CT image; Slice 326 of 771; Image width 400 mm 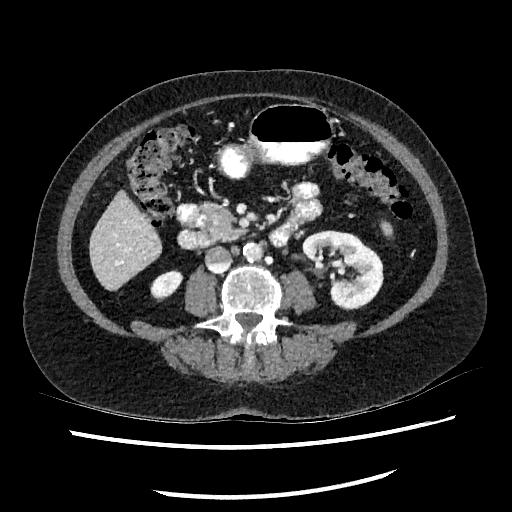

The liver is bounded by <bbox>90, 193, 161, 289</bbox>. 2 kidney regions appear at <bbox>303, 231, 382, 307</bbox>, <bbox>152, 272, 181, 296</bbox>.